Slice index 49. CT slice.
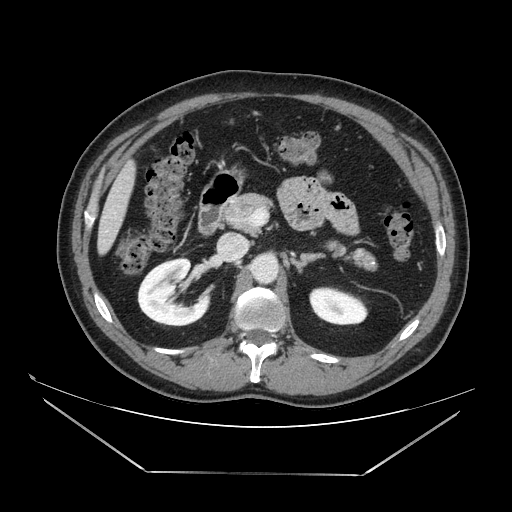

Pancreas: [x1=223, y1=193, x2=272, y2=233], [x1=321, y1=240, x2=377, y2=270].